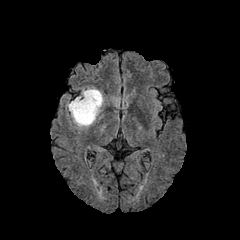
FLAIR MR.
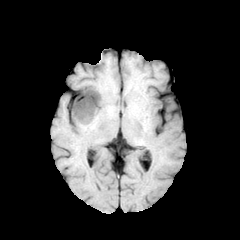
T1-weighted MR.
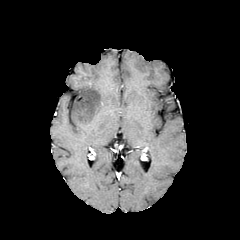
Post-contrast T1-weighted magnetic resonance.
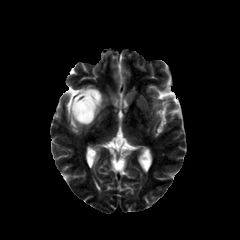
T2-weighted MR.
Edema — (67, 87, 103, 126).